512x512, Abdomen, CT image, Field of view 435 mm wide, 5.00 mm slice spacing
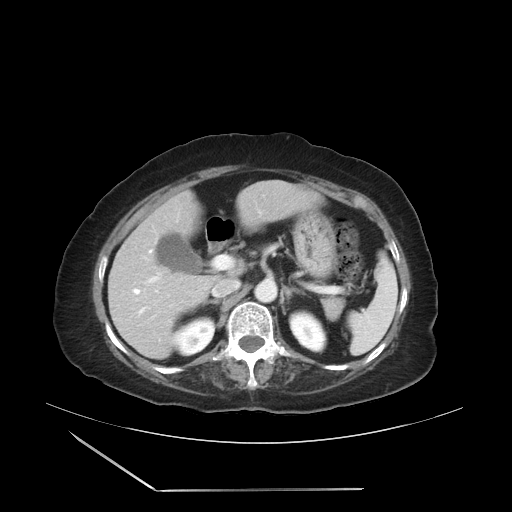 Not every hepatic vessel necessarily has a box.
Hepatic vessel = rect(170, 305, 172, 306); rect(144, 272, 161, 284); rect(158, 310, 165, 311); rect(155, 288, 159, 292); rect(149, 250, 151, 252); rect(133, 288, 145, 295); rect(136, 298, 137, 300); rect(135, 302, 148, 316); rect(143, 257, 148, 260); rect(176, 213, 178, 220).